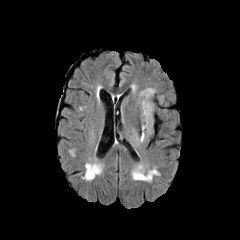
FLAIR magnetic resonance.
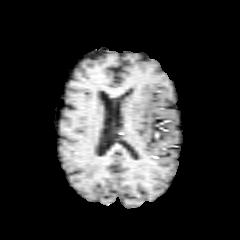
Same slice, T1-weighted MR.
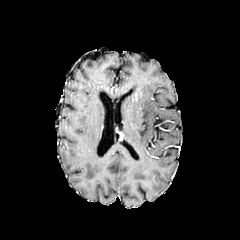
Same slice, post-contrast T1-weighted magnetic resonance.
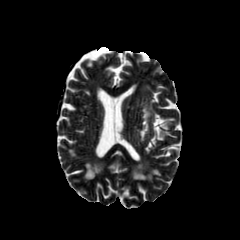
T2-weighted MR image.
2 edema regions are located at <box>140,100,152,141</box>, <box>141,88,154,96</box>.